CT image. Slice 19 of 97. Image size 512x512. 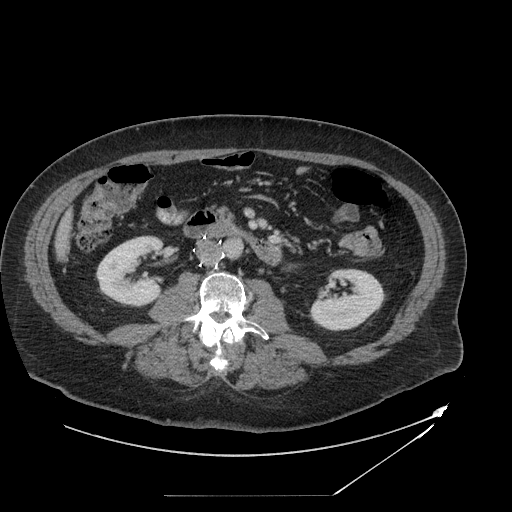

Pancreas — [211, 206, 234, 220].